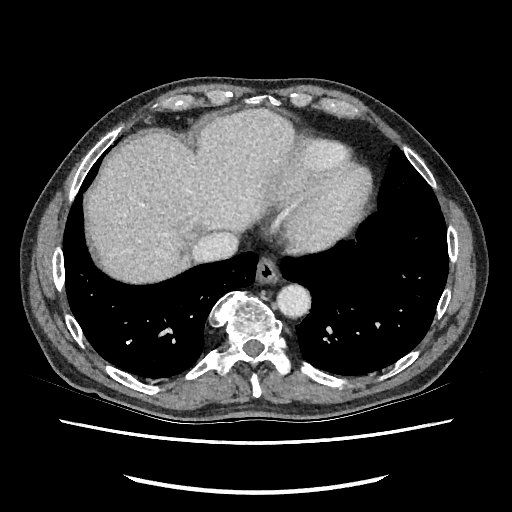 CT image, 512x512 px
The hepatic lesion is at region(183, 222, 201, 243). The liver appears at region(89, 110, 294, 282).